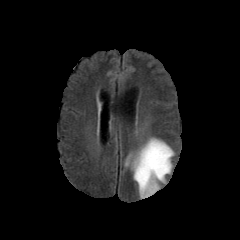
FLAIR magnetic resonance.
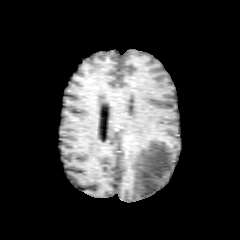
Same slice, T1-weighted MRI.
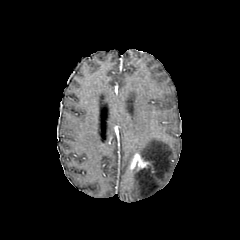
Same slice, post-contrast T1-weighted MRI.
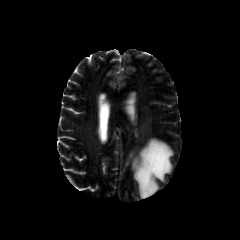
T2-weighted magnetic resonance.
Head
enhancing_tumor:
  - 131:154:149:170
edema:
  - 133:137:174:198